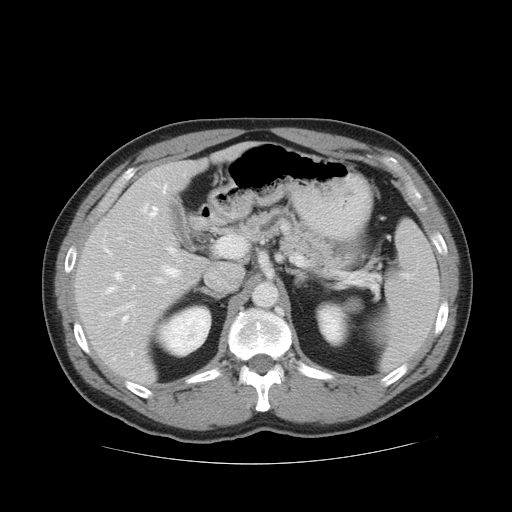 Computed tomography | Image size 512x512
pancreas: 246,208,354,269